Brain
FLAIR magnetic resonance.
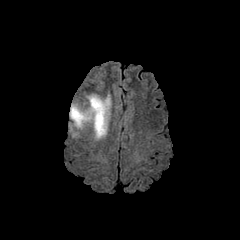
T1-weighted MR image.
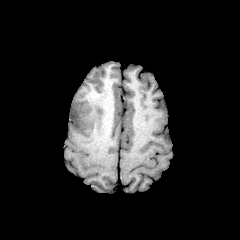
Post-contrast T1-weighted MR.
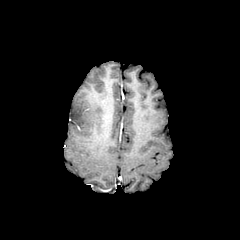
T2-weighted MRI.
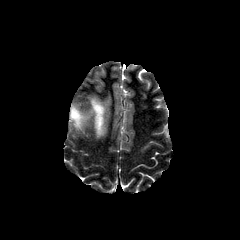
non-enhancing tumor core: rect(95, 124, 106, 137); rect(98, 100, 109, 123) | edema: rect(69, 100, 104, 131)